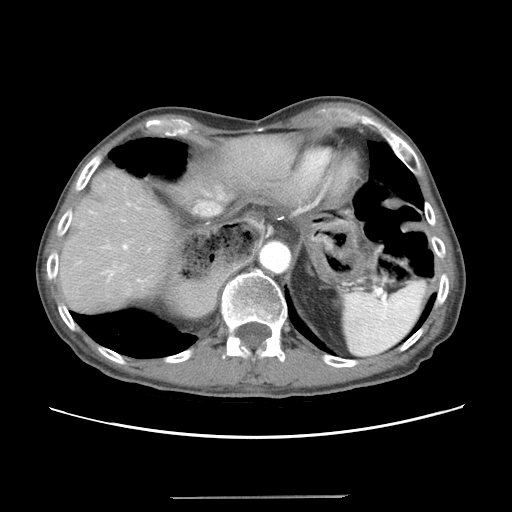 CT; 512x512

Colon tumor: rect(302, 220, 366, 283).